Slice 334/624; Abdomen; CT scan slice 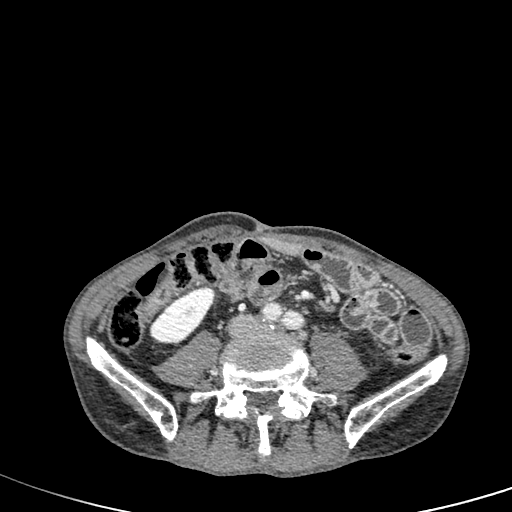

The kidney appears at box(151, 288, 213, 342).